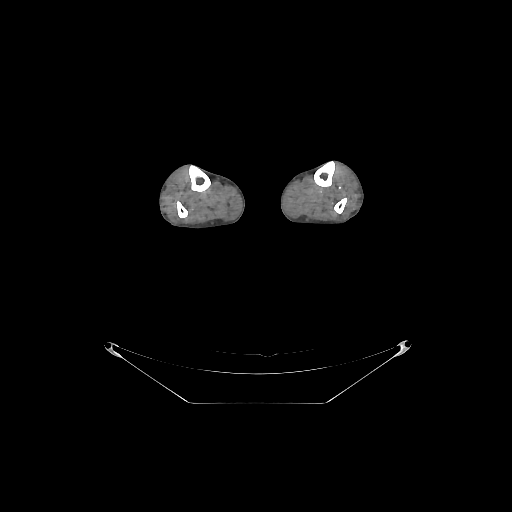
CT image
bone: [x1=334, y1=198, x2=346, y2=213], [x1=189, y1=165, x2=210, y2=191], [x1=314, y1=161, x2=334, y2=186], [x1=176, y1=201, x2=187, y2=217]